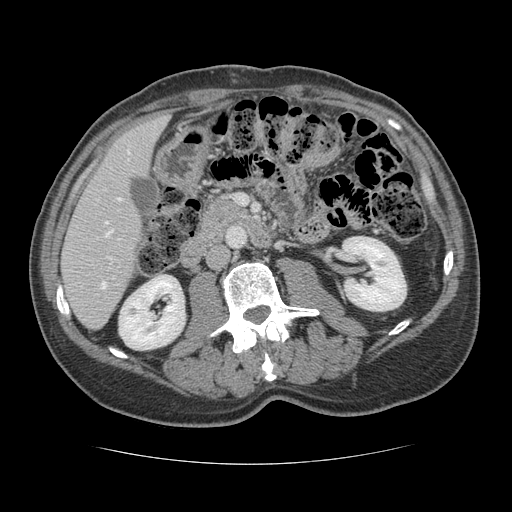
Abdomen, Computed tomography
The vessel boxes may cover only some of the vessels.
hepatic vessel: 101 282 106 287, 106 229 113 235, 108 256 111 259, 127 150 129 152, 118 198 120 199, 105 221 107 222